512x512, CT image, Slice 22/54
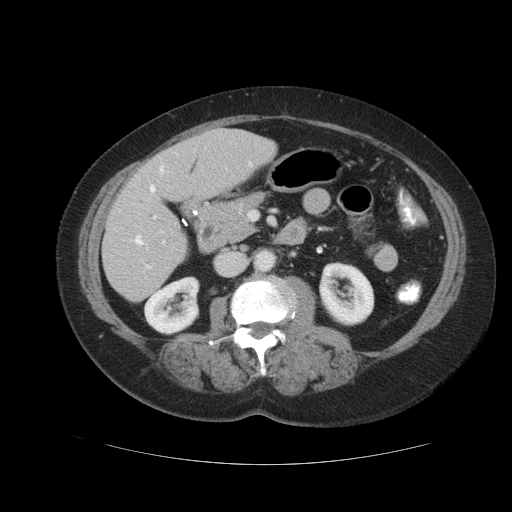

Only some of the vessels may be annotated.
<segmentation>
  <hepatic_vessel>x1=136, y1=236, x2=141, y2=243; x1=160, y1=168, x2=162, y2=171; x1=163, y1=241, x2=164, y2=242; x1=154, y1=216, x2=155, y2=218; x1=147, y1=266, x2=149, y2=267; x1=249, y1=163, x2=251, y2=165; x1=150, y1=186, x2=154, y2=191</hepatic_vessel>
</segmentation>